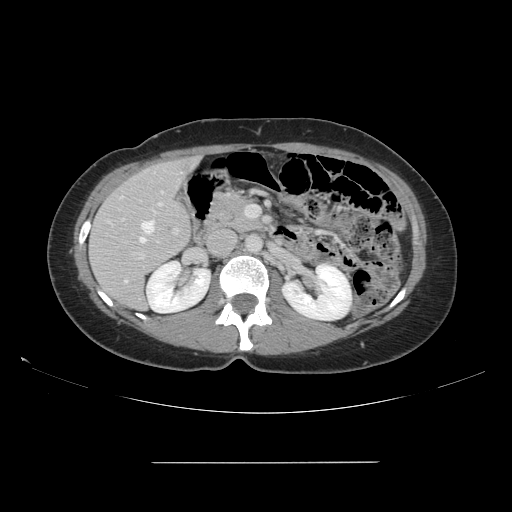
Abdomen | Computed tomography | Image size 512x512
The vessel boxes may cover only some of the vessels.
11 hepatic vessel regions are located at [173,228,177,234], [108,222,112,225], [161,191,163,193], [133,253,143,258], [124,279,127,282], [158,203,162,206], [152,210,156,214], [141,220,154,233], [139,237,145,242], [120,196,122,198], [180,172,181,173].